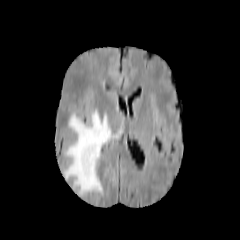
FLAIR MR.
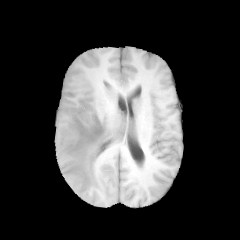
T1-weighted MRI.
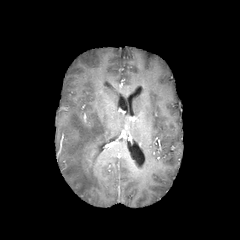
Same slice, post-contrast T1-weighted MRI.
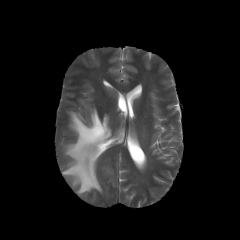
T2-weighted MRI.
240x240 | Head
Findings:
• edema: (left=63, top=108, right=112, bottom=194)